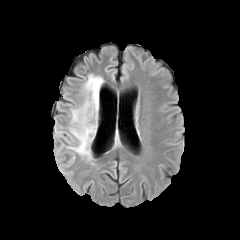
FLAIR magnetic resonance.
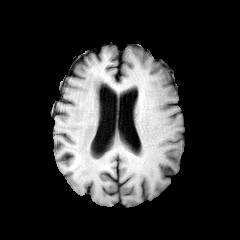
T1-weighted MR.
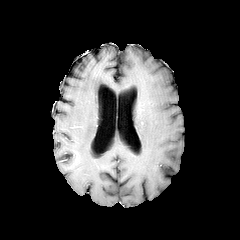
Post-contrast T1-weighted MR image.
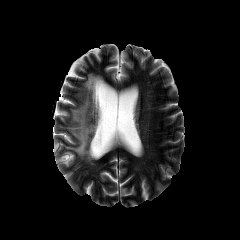
T2-weighted MR image of the same slice.
Image size 240x240
Edema — box=[66, 73, 104, 161].